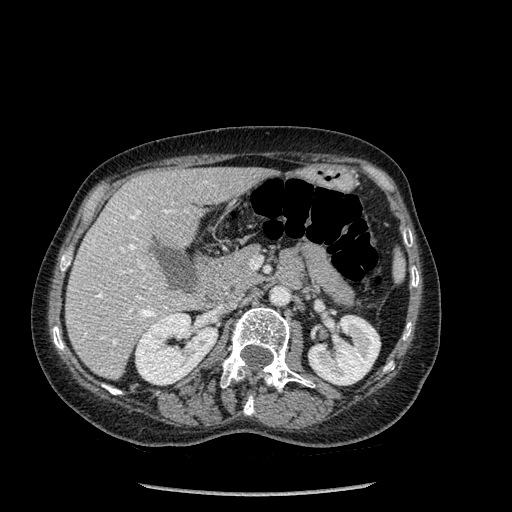

CT image. <segmentation>
  <liver>(x1=65, y1=167, x2=274, y2=380)</liver>
  <bone>(x1=53, y1=326, x2=63, y2=350), (x1=221, y1=307, x2=314, y2=391), (x1=102, y1=384, x2=121, y2=394), (x1=403, y1=322, x2=411, y2=340), (x1=411, y1=266, x2=419, y2=286), (x1=403, y1=229, x2=412, y2=246), (x1=60, y1=257, x2=70, y2=271), (x1=244, y1=395, x2=254, y2=415)</bone>
  <kidney>(x1=135, y1=313, x2=217, y2=384), (x1=308, y1=315, x2=380, y2=384), (x1=195, y1=315, x2=208, y2=327), (x1=327, y1=319, x2=333, y2=329)</kidney>
</segmentation>